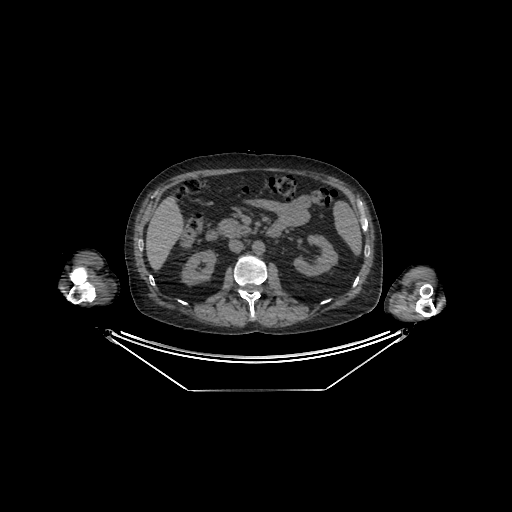
512x512 px. CT scan slice.
{
  "liver": [
    "146 196 183 269"
  ],
  "kidney": [
    "181 249 216 285",
    "293 234 337 276"
  ]
}